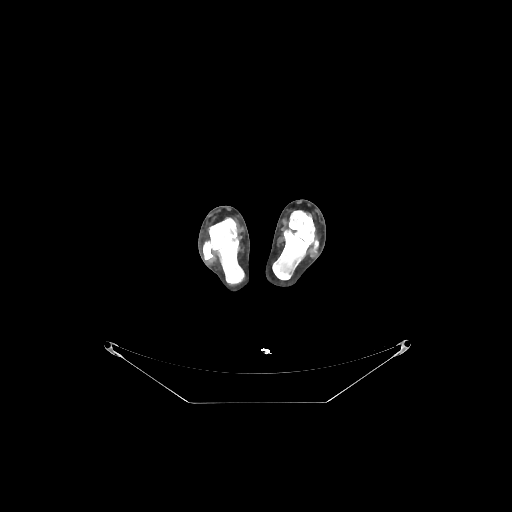
CT image
Bone — [272, 210, 318, 279], [203, 218, 244, 283].